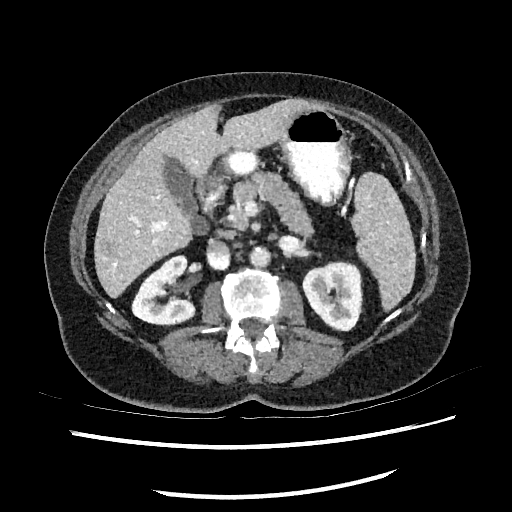

CT slice
The liver lesion is at (x1=101, y1=240, x2=116, y2=255). 2 kidney regions appear at (x1=132, y1=256, x2=193, y2=323), (x1=303, y1=263, x2=361, y2=330). The liver is located at (x1=93, y1=99, x2=310, y2=297).